Slice 83/151, 512x512 px, Computed tomography
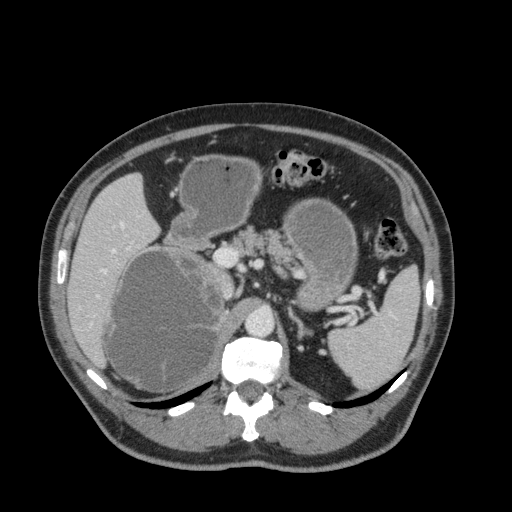 liver: l=69, t=175, r=158, b=365